FLAIR magnetic resonance.
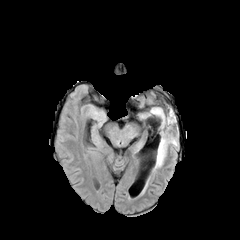
T1-weighted MR.
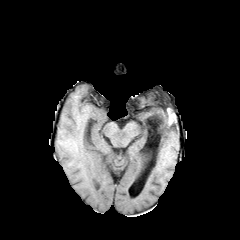
Post-contrast T1-weighted magnetic resonance.
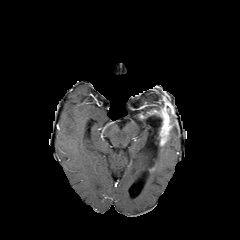
T2-weighted MR.
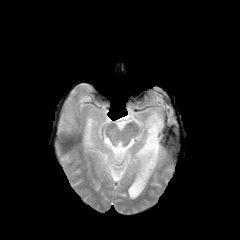
Brain
{"enhancing_tumor": ["bbox(151, 104, 170, 135)"], "edema": ["bbox(154, 115, 161, 139)", "bbox(156, 132, 176, 166)"], "non-enhancing_tumor_core": ["bbox(167, 104, 173, 121)", "bbox(148, 103, 163, 113)", "bbox(159, 122, 173, 146)"]}